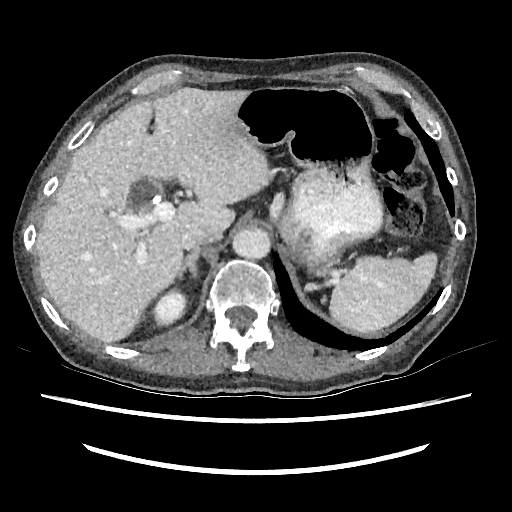 Computed tomography

The liver appears at x1=36 y1=89 x2=268 y2=341. The kidney is bounded by x1=156 y1=293 x2=184 y2=322.